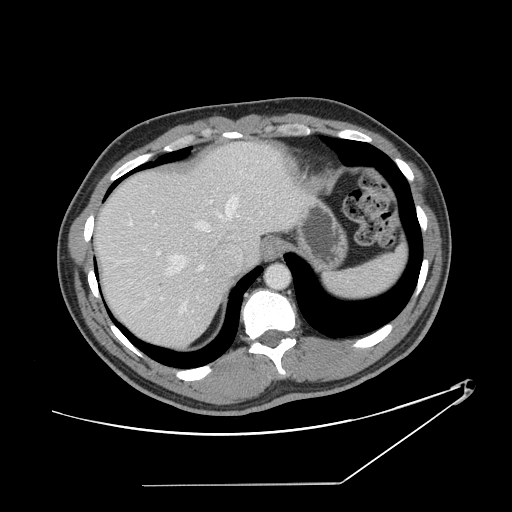
512x512 px | Computed tomography

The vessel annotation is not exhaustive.
Hepatic vessel — 144,301,145,303; 178,302,186,312; 166,255,186,274; 157,252,159,254; 142,248,145,249; 236,214,238,216; 197,221,210,231; 209,201,211,202; 199,265,202,269; 128,219,131,225; 218,196,236,219; 161,297,162,299; 247,218,249,219.